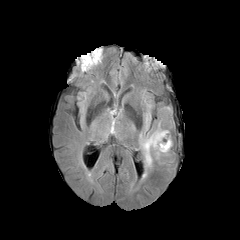
FLAIR MRI.
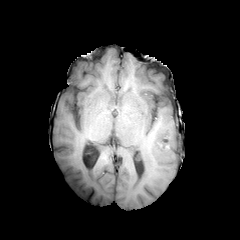
T1-weighted MR image.
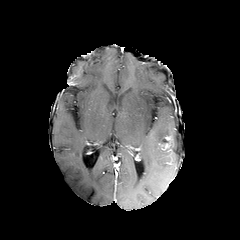
Post-contrast T1-weighted MR image.
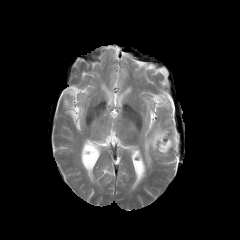
T2-weighted MRI.
Image size 240x240
3 edema regions appear at box=[143, 100, 152, 129]; box=[138, 120, 172, 168]; box=[102, 110, 118, 139]. The enhancing tumor lies within box=[162, 136, 171, 150].